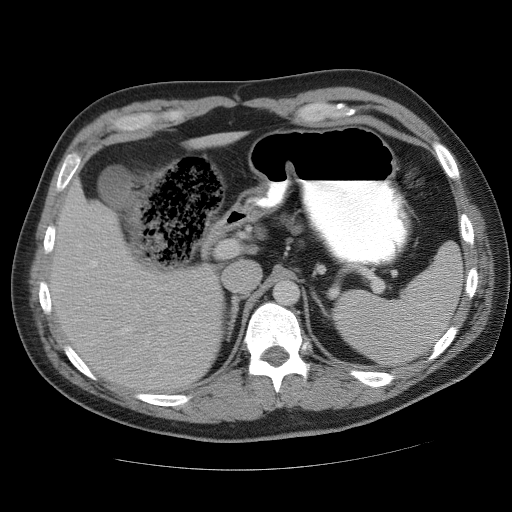
512x512 px; CT slice

<segmentation>
  <spleen>[334,241,463,365]</spleen>
</segmentation>